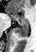
MR image.
Anterior hippocampus at <box>10,13,28,23</box>.
Posterior hippocampus at <box>16,24,28,37</box>.